MRI slice, Image width 400 mm
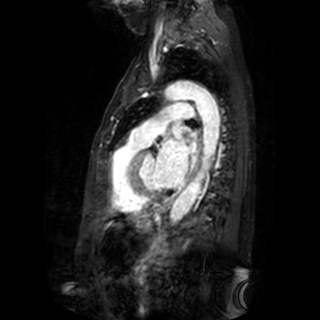
left atrium: (x1=156, y1=123, x2=195, y2=187)